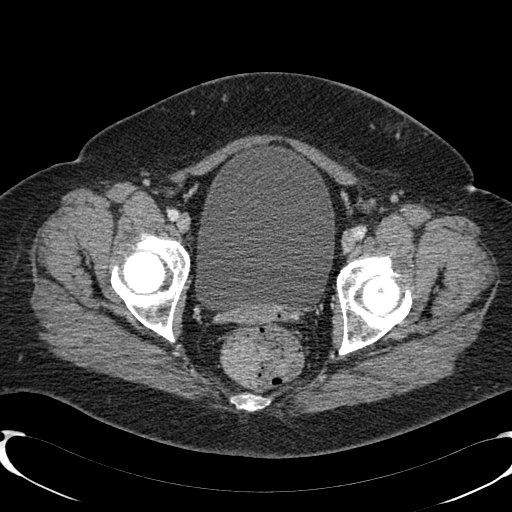

Image size 512x512, CT image, Lower abdomen
urinary_bladder:
  - [195, 144, 334, 310]